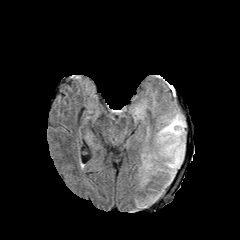
FLAIR MR.
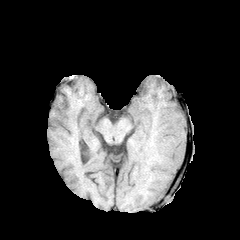
T1-weighted magnetic resonance.
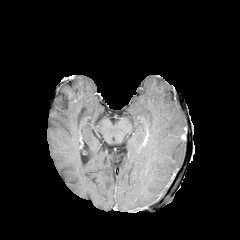
Post-contrast T1-weighted MR image.
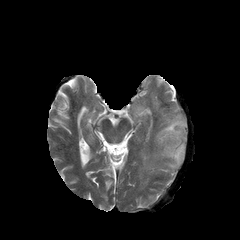
Same slice, T2-weighted MR image.
Head.
* edema: (158, 113, 185, 183)